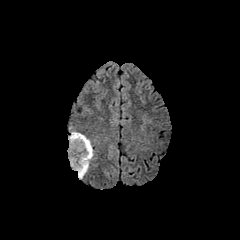
FLAIR MR.
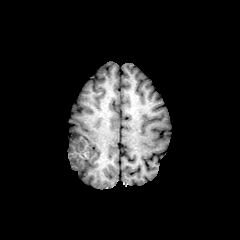
T1-weighted MRI.
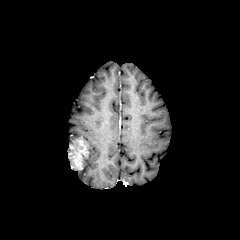
Post-contrast T1-weighted MR of the same slice.
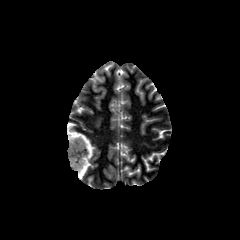
Same slice, T2-weighted MRI.
Segmented structures:
* enhancing tumor: [72, 152, 82, 169]
* non-enhancing tumor core: [69, 144, 87, 162]
* edema: [69, 122, 95, 178]